Slice 477/722, CT slice, Liver 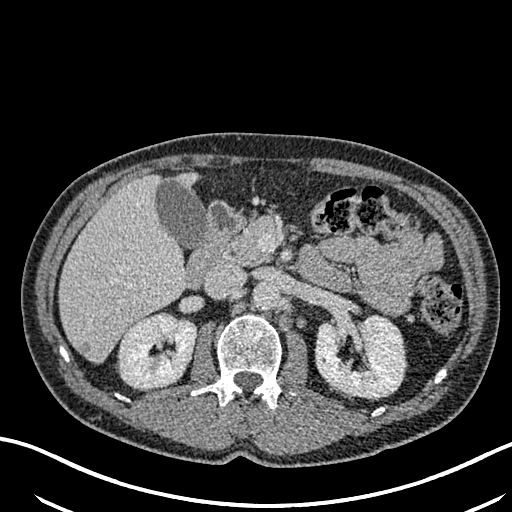 Liver at [60,176,185,361], [179,173,195,186].
Kidney at [316,315,404,397], [120,315,195,388].
Hepatic lesion at [75,341,90,357].